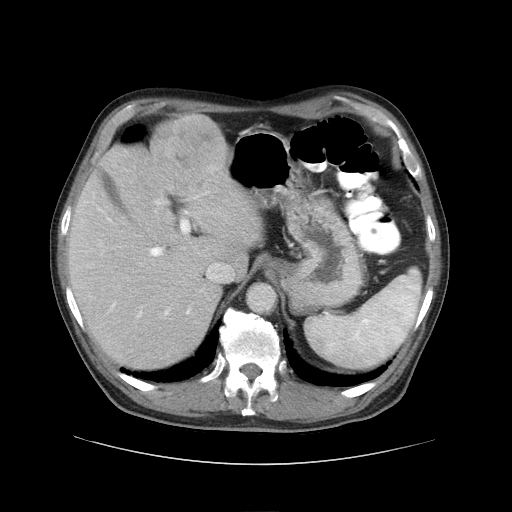 Image size 512x512, Computed tomography, Liver
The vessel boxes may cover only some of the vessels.
Segmented structures:
• hepatic vessel: [141, 306, 142, 308], [203, 191, 208, 193], [137, 311, 141, 316], [164, 308, 170, 314], [184, 211, 188, 214], [154, 198, 165, 203], [149, 247, 162, 256], [193, 196, 198, 198]
• liver tumor: [152, 115, 225, 186]